Slice 14 of 38; Hippocampus; MRI
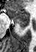 {"anterior_hippocampus": ["7:6:29:21"], "posterior_hippocampus": ["15:22:27:32"]}